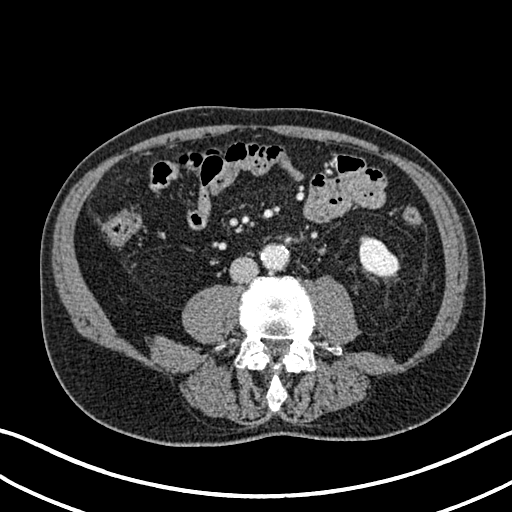 Computed tomography. Abdomen.
kidney:
  - 360, 238, 397, 275